Brain
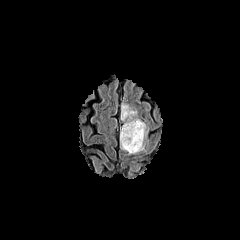
FLAIR MRI.
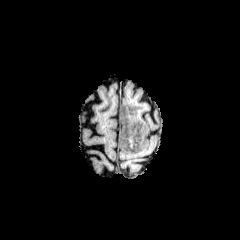
T1-weighted MR image.
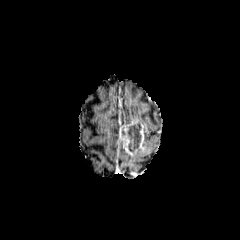
Post-contrast T1-weighted MRI.
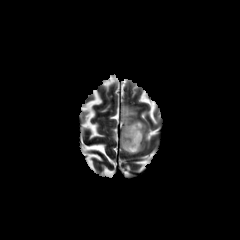
T2-weighted MR of the same slice.
{
  "enhancing_tumor": [
    "x1=134, y1=124, x2=146, y2=153",
    "x1=120, y1=119, x2=138, y2=156"
  ],
  "non-enhancing_tumor_core": [
    "x1=127, y1=123, x2=141, y2=151"
  ],
  "edema": [
    "x1=121, y1=103, x2=136, y2=120"
  ]
}